Field of view 386x386 mm | Slice index 168 | CT
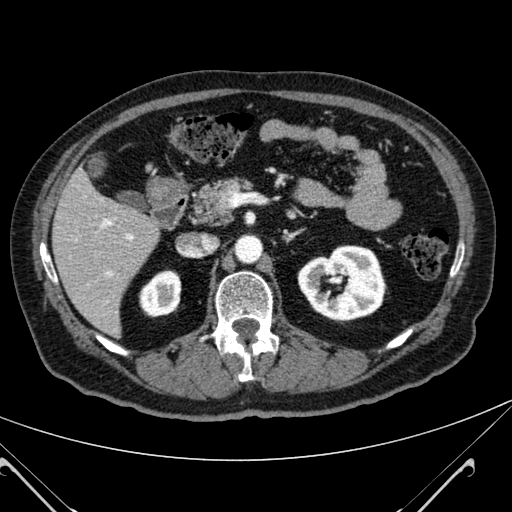
liver:
  - [50, 178, 157, 336]
kidney:
  - [141, 271, 180, 315]
  - [299, 246, 384, 319]